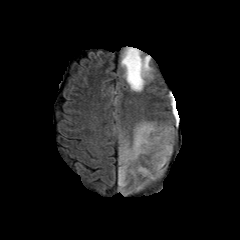
FLAIR MR image.
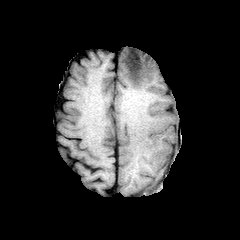
T1-weighted MR.
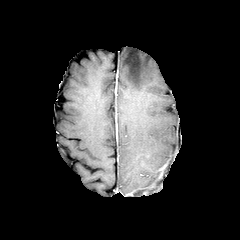
Post-contrast T1-weighted magnetic resonance of the same slice.
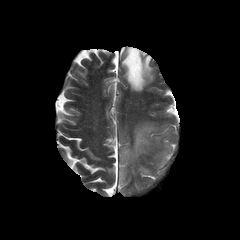
T2-weighted magnetic resonance of the same slice.
Brain
Annotated regions:
• non-enhancing tumor core: (125, 49, 141, 81)
• edema: (121, 124, 156, 162), (120, 48, 153, 91), (119, 163, 126, 187), (158, 145, 170, 174), (141, 169, 157, 179)